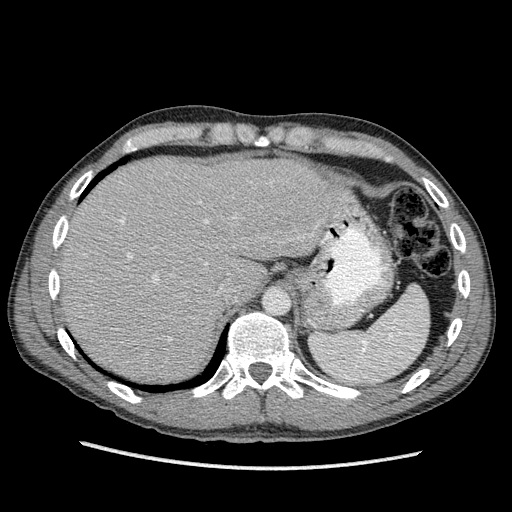
512x512. Computed tomography.

Liver at [x1=56, y1=153, x2=340, y2=383].